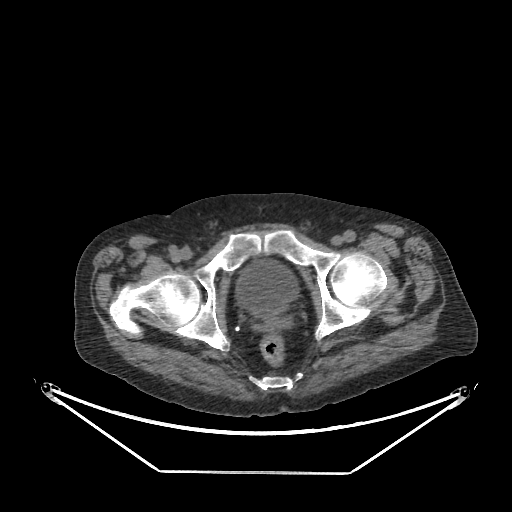
Pelvis, Computed tomography
Urinary bladder: bounding box (x1=234, y1=253, x2=300, y2=340).